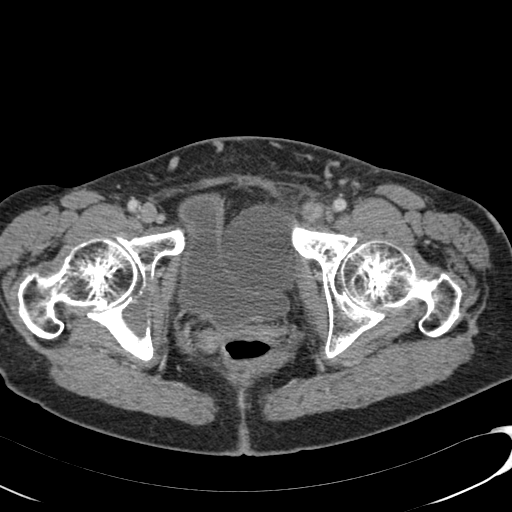
512x512 px; Computed tomography

Urinary bladder at box(165, 299, 173, 315); box(172, 192, 289, 326).